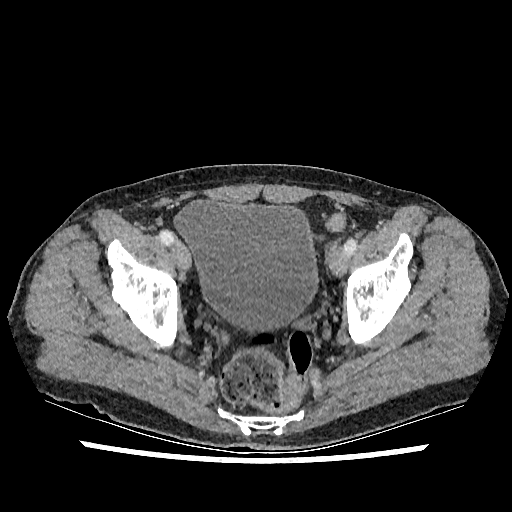
512x512 px | CT image | Pelvis

The urinary bladder appears at region(175, 198, 318, 331).